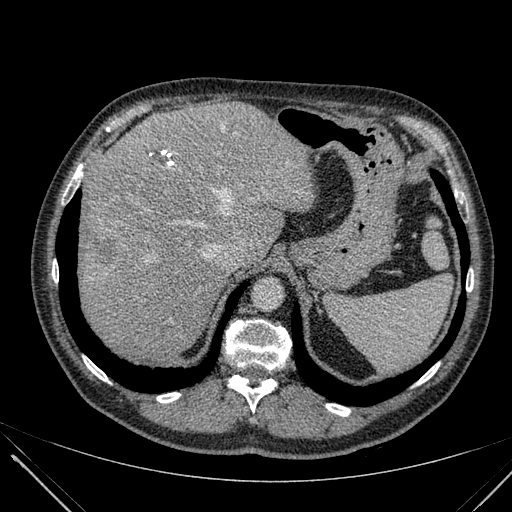

512x512. CT slice.
Liver: [78,103,315,363].
Liver lesion: [95,237,113,261].